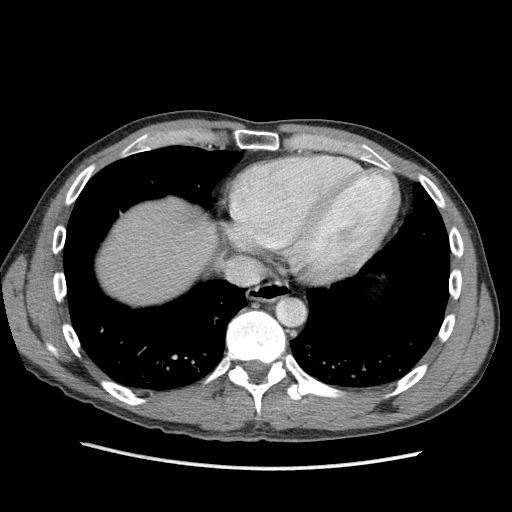
CT scan slice. Liver: bounding box 96:197:228:305.